Image size 512x512, Abdomen, Computed tomography

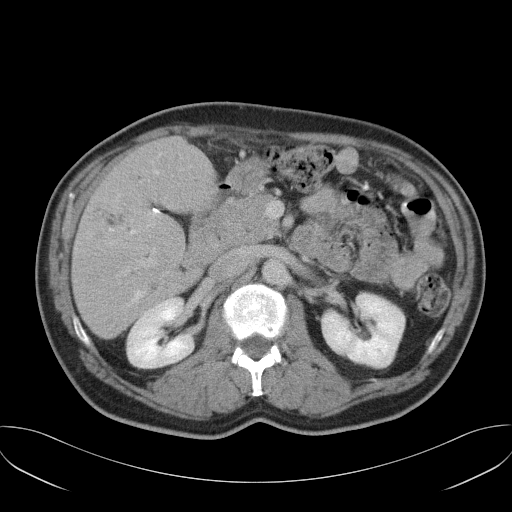

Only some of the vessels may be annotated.
Segmented structures:
- hepatic vessel: l=148, t=259, r=156, b=264